CT | Image size 512x512
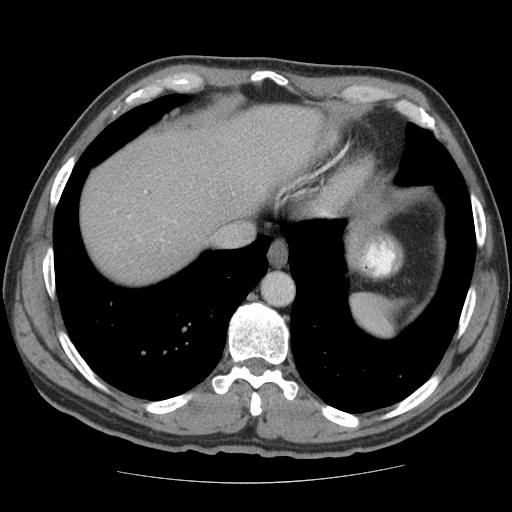

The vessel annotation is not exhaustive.
Hepatic vessel: box(234, 242, 237, 244); box(225, 239, 231, 244); box(225, 229, 228, 233); box(136, 235, 140, 239).